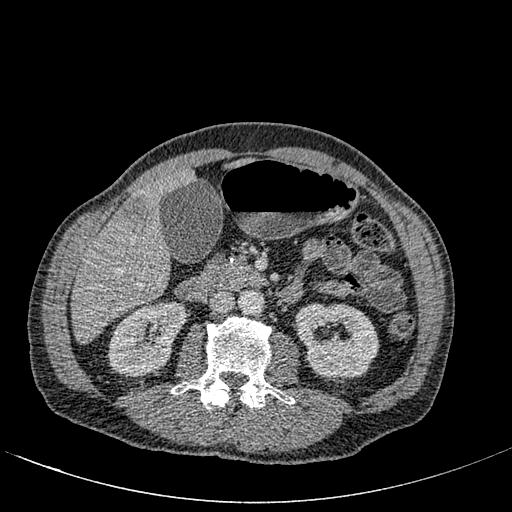

Abdomen; CT scan slice
The liver lesion lies within [118,197,153,233]. 2 liver regions are located at [224,158,254,168], [71,167,194,343]. 2 kidney regions appear at [108,302,186,376], [296,304,378,377].